CT | Abdomen | 512x512 px | Slice 49 of 121
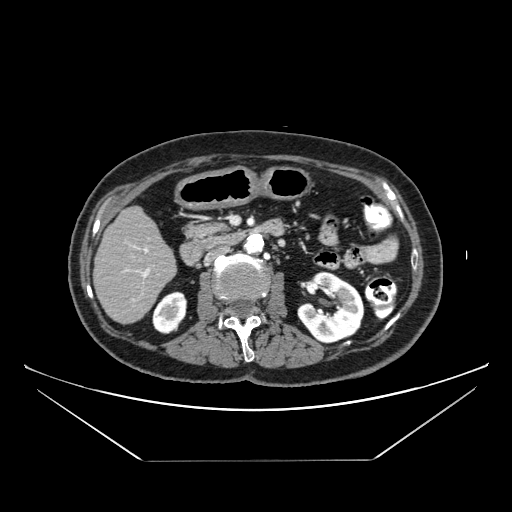

pancreas: <box>184,221,229,244</box>